CT image
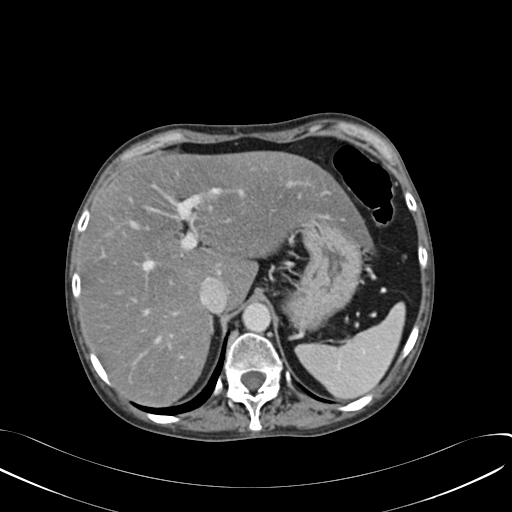
Liver: bounding box (79,150,372,406).